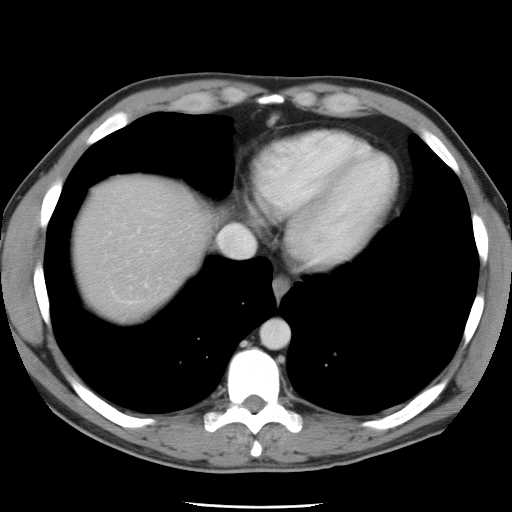

512x512 px; CT image; Liver
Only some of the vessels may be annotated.
Hepatic vessel: box(218, 225, 255, 256).